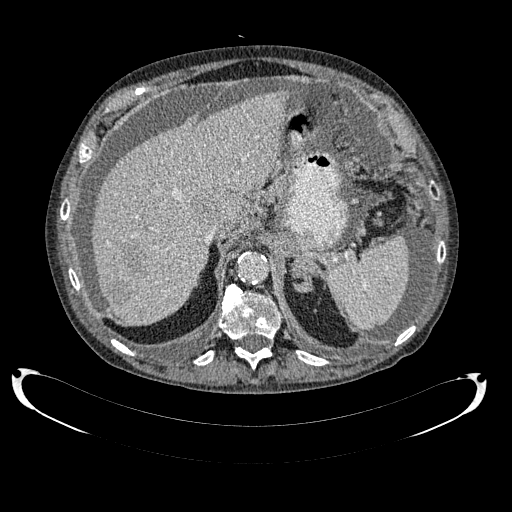

CT image
Findings:
- focal liver lesion: 232,157,239,167; 192,199,213,221; 122,244,144,274; 109,280,129,303
- liver: 92,90,290,325